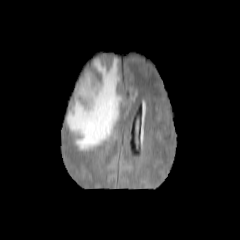
FLAIR MR image.
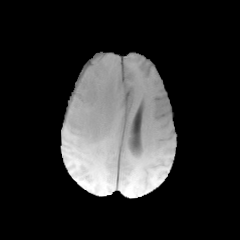
T1-weighted MR image.
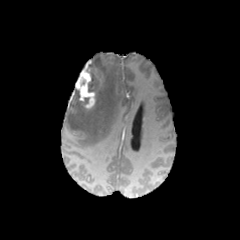
Post-contrast T1-weighted magnetic resonance.
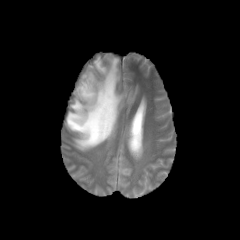
Same slice, T2-weighted magnetic resonance.
Brain.
Findings:
* non-enhancing tumor core: <bbox>87, 58, 103, 100</bbox>, <bbox>75, 87, 89, 110</bbox>
* edema: <bbox>66, 56, 122, 151</bbox>
* enhancing tumor: <bbox>75, 60, 96, 108</bbox>